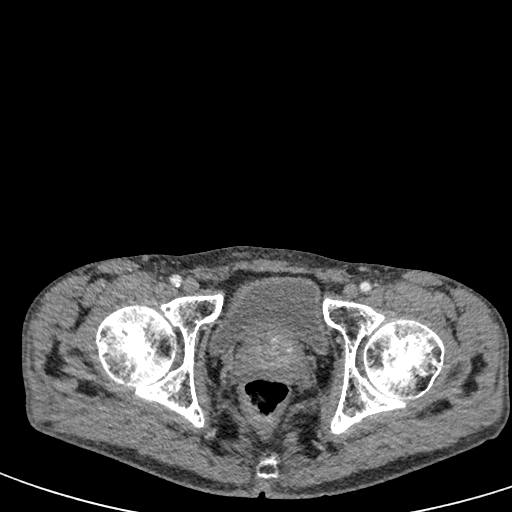 Lower abdomen | CT slice
Urinary bladder — (x1=209, y1=276, x2=328, y2=356).